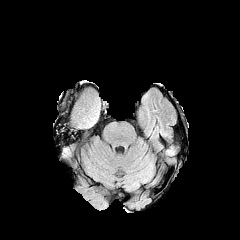
FLAIR MRI.
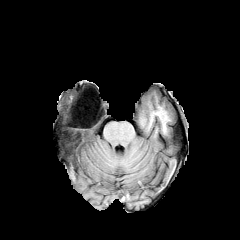
T1-weighted MR image.
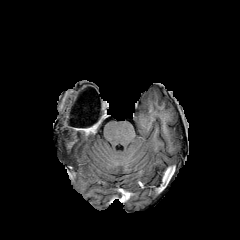
Post-contrast T1-weighted MRI of the same slice.
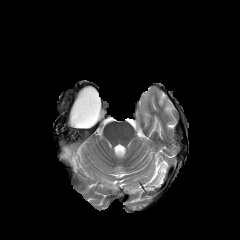
T2-weighted magnetic resonance.
240x240 px.
The non-enhancing tumor core is at 77, 94, 100, 125.